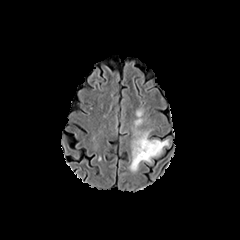
FLAIR magnetic resonance.
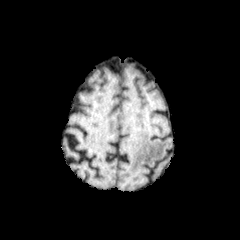
T1-weighted MRI.
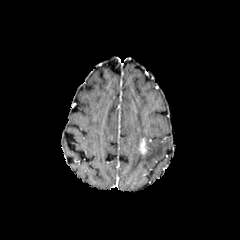
Post-contrast T1-weighted magnetic resonance.
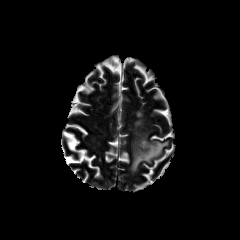
T2-weighted magnetic resonance.
240x240 px. Brain.
Edema: {"x1": 128, "y1": 131, "x2": 169, "y2": 172}, {"x1": 135, "y1": 119, "x2": 143, "y2": 127}.
Enhancing tumor: {"x1": 138, "y1": 138, "x2": 148, "y2": 154}.